FLAIR MRI.
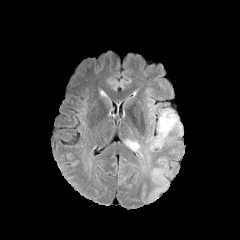
T1-weighted MRI.
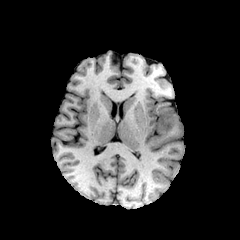
Post-contrast T1-weighted magnetic resonance.
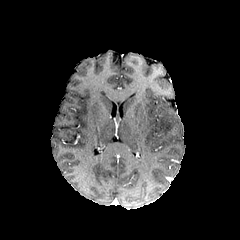
T2-weighted MRI.
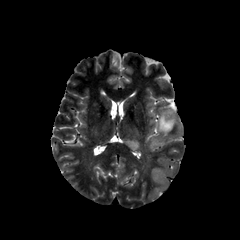
240x240 px | Head
Annotated regions:
* edema: l=152, t=135, r=163, b=147; l=123, t=138, r=140, b=151; l=159, t=113, r=176, b=137